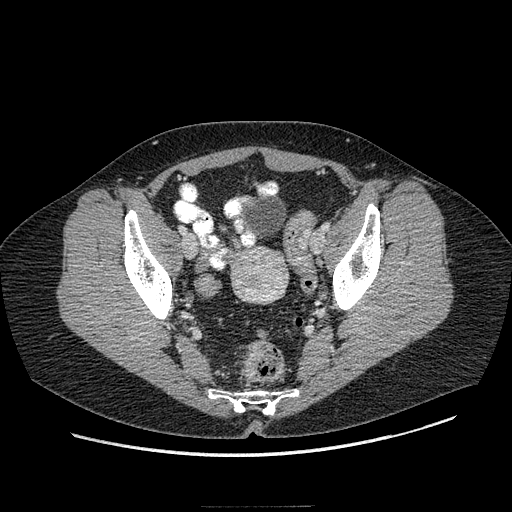 CT

Colon tumor = (245,342,262,379).